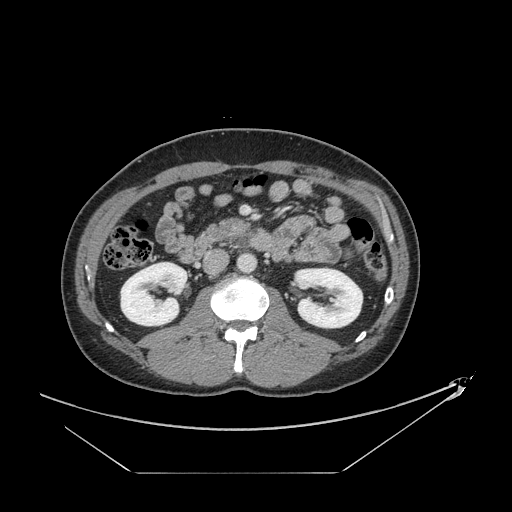 CT; Abdomen
Pancreas at bbox=[204, 219, 249, 240].